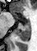 Hippocampus | MRI
The posterior hippocampus is at (x1=16, y1=22, x2=30, y2=40). 2 anterior hippocampus regions are located at (x1=27, y1=20, x2=29, y2=21), (x1=15, y1=16, x2=17, y2=19).